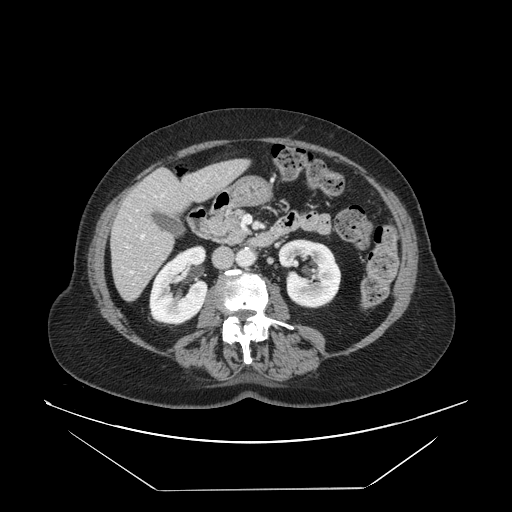

CT scan slice; Image size 512x512
pancreas:
  - region(204, 207, 253, 246)